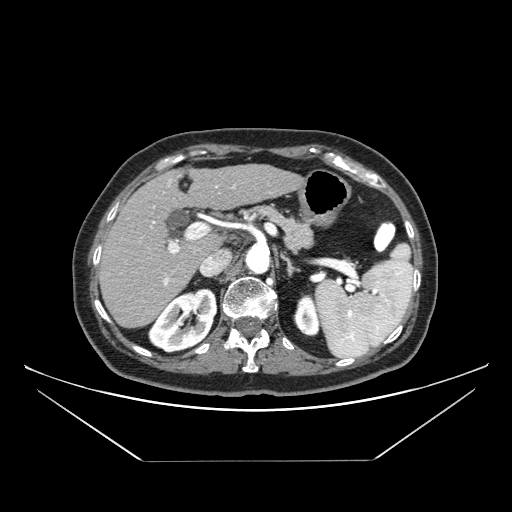

Image size 512x512. CT.
pancreas: <bbox>239, 205, 314, 251</bbox>